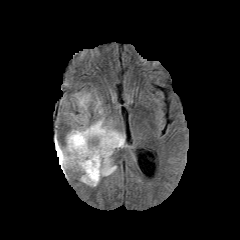
FLAIR magnetic resonance.
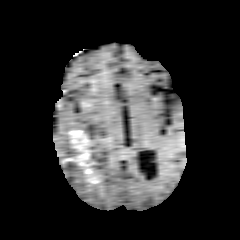
T1-weighted MRI.
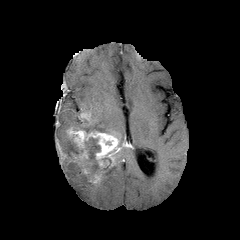
Post-contrast T1-weighted MR.
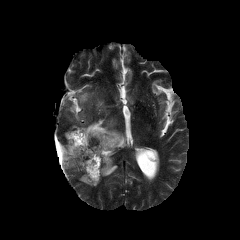
Same slice, T2-weighted MRI.
Brain.
- edema: {"x1": 61, "y1": 130, "x2": 116, "y2": 186}, {"x1": 72, "y1": 118, "x2": 124, "y2": 137}
- non-enhancing tumor core: {"x1": 85, "y1": 155, "x2": 99, "y2": 181}, {"x1": 70, "y1": 137, "x2": 81, "y2": 151}
- enhancing tumor: {"x1": 55, "y1": 139, "x2": 66, "y2": 164}, {"x1": 69, "y1": 129, "x2": 127, "y2": 165}